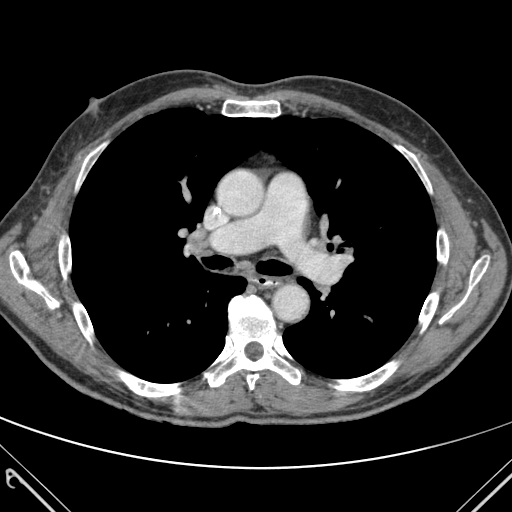

Computed tomography. Image size 512x512. Thorax.

12 bone regions are located at x1=335 y1=362 x2=396 y2=391, x1=119 y1=372 x2=179 y2=396, x1=221 y1=100 x2=281 y2=116, x1=437 y1=230 x2=448 y2=263, x1=76 y1=144 x2=104 y2=187, x1=439 y1=256 x2=488 y2=323, x1=396 y1=146 x2=431 y2=192, x1=10 y1=251 x2=58 y2=308, x1=73 y1=303 x2=92 y2=341, x1=59 y1=238 x2=71 y2=278, x1=419 y1=293 x2=438 y2=330, x1=205 y1=295 x2=300 y2=389. The lung is located at x1=70 y1=108 x2=435 y2=382.